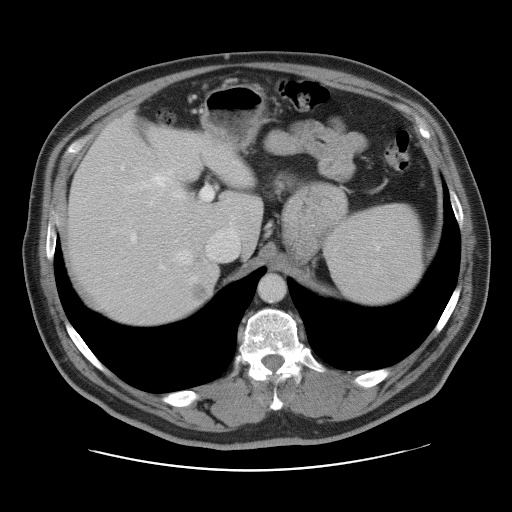

CT. 512x512. Abdomen. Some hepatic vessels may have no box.
11 hepatic vessel regions appear at bbox=[194, 171, 196, 176]; bbox=[205, 159, 221, 173]; bbox=[176, 251, 189, 262]; bbox=[200, 184, 216, 200]; bbox=[121, 167, 123, 169]; bbox=[160, 265, 164, 268]; bbox=[206, 228, 238, 260]; bbox=[184, 274, 197, 284]; bbox=[203, 151, 207, 156]; bbox=[124, 170, 184, 205]; bbox=[130, 232, 135, 241]. 2 liver tumor regions are bounded by bbox=[189, 282, 212, 299]; bbox=[193, 247, 206, 263].